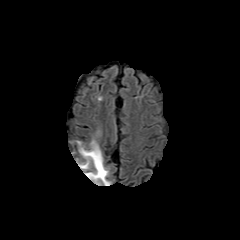
FLAIR magnetic resonance.
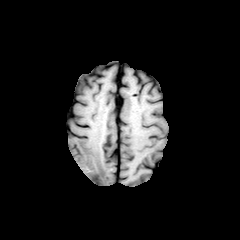
Same slice, T1-weighted magnetic resonance.
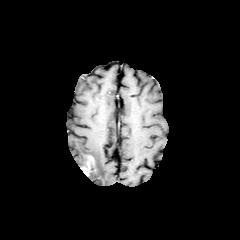
Same slice, post-contrast T1-weighted MR image.
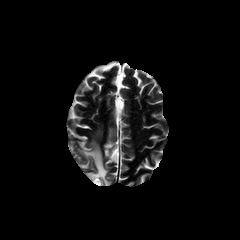
T2-weighted magnetic resonance.
Head.
The non-enhancing tumor core is bounded by <box>82,160,94,172</box>. The edema is at <box>76,140,110,185</box>. The enhancing tumor is located at <box>86,155,93,167</box>.